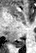

Medial temporal lobe | MR image | Image size 36x53

Posterior hippocampus — (x1=14, y1=39, x2=24, y2=47).